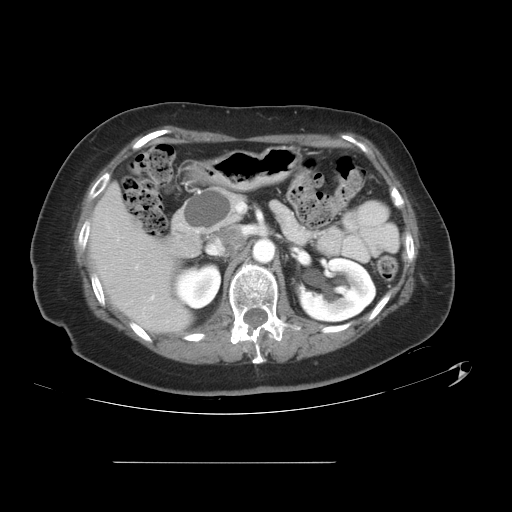
CT
pancreas: [x1=269, y1=200, x2=313, y2=246], [x1=171, y1=186, x2=246, y2=237] | pancreatic tumor: [x1=184, y1=191, x2=230, y2=228]